Slice 82 of 100; Image size 320x320; Field of view 400x400 mm; MR image 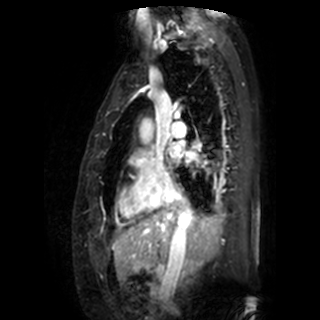
{
  "left_atrium": [
    "(169,143,179,158)"
  ]
}